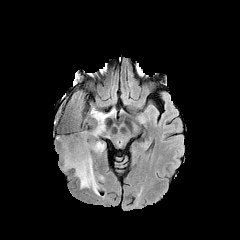
FLAIR MR image.
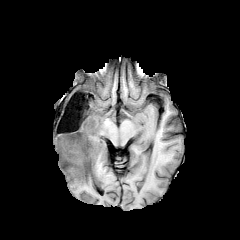
T1-weighted MR.
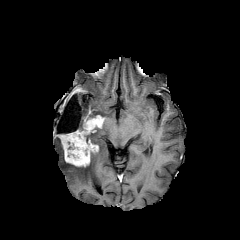
Post-contrast T1-weighted magnetic resonance.
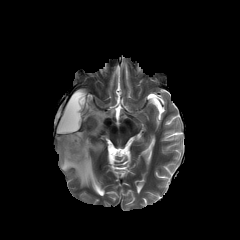
Same slice, T2-weighted MRI.
Edema: bounding box (88, 107, 115, 117), (62, 122, 105, 194).
Non-enhancing tumor core: bounding box (79, 116, 101, 142), (71, 95, 81, 119), (57, 132, 75, 151).
Enhancing tumor: bounding box (62, 130, 98, 166), (88, 115, 104, 127).